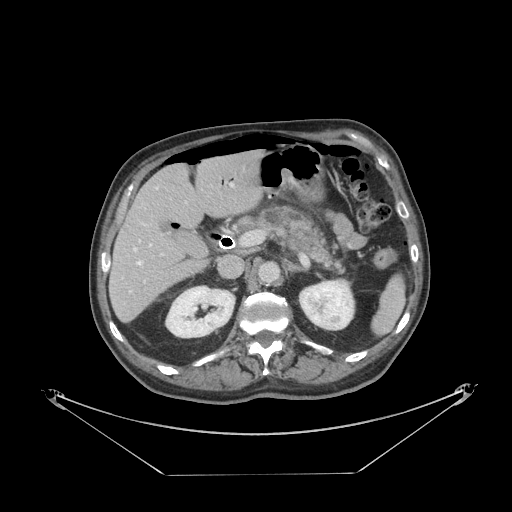 CT slice.

The pancreas is at box=[241, 207, 343, 273].